MR
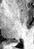 posterior hippocampus: rect(8, 40, 19, 42)